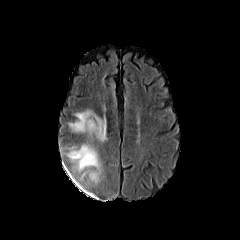
FLAIR MR image.
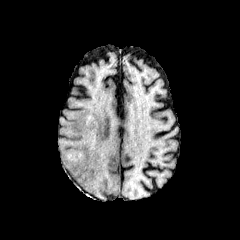
T1-weighted magnetic resonance.
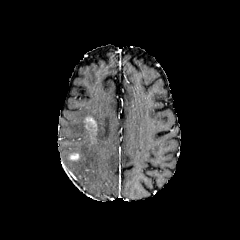
Post-contrast T1-weighted MR image.
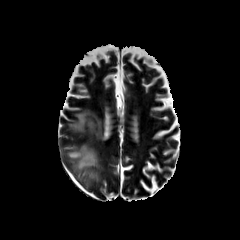
T2-weighted MR.
240x240; Head
<segmentation>
  <enhancing_tumor><bbox>69, 152, 80, 161</bbox>, <bbox>84, 115, 97, 143</bbox></enhancing_tumor>
  <edema><bbox>65, 109, 107, 188</bbox></edema>
</segmentation>